Slice 93 of 155; 240x240
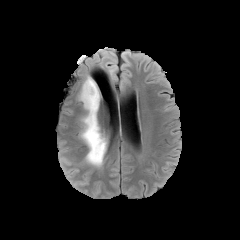
FLAIR MR.
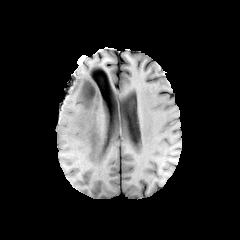
T1-weighted MRI.
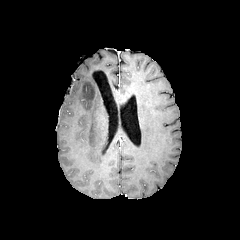
Post-contrast T1-weighted MR.
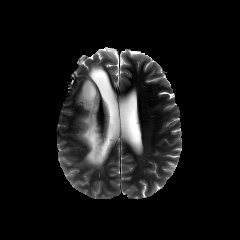
T2-weighted magnetic resonance.
3 edema regions are bounded by region(78, 76, 107, 167); region(97, 50, 115, 63); region(105, 64, 115, 73).